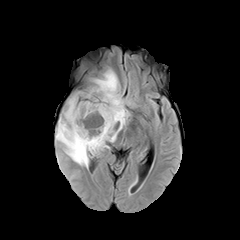
FLAIR MRI.
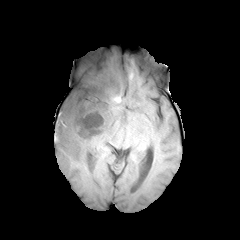
T1-weighted magnetic resonance.
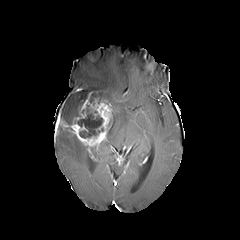
Post-contrast T1-weighted MR.
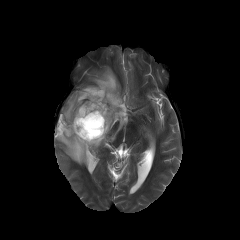
T2-weighted MRI.
240x240
non-enhancing_tumor_core:
  - 77 108 102 138
  - 78 88 105 109
enhancing_tumor:
  - 55 98 111 145
edema:
  - 60 90 84 123
  - 55 69 129 168